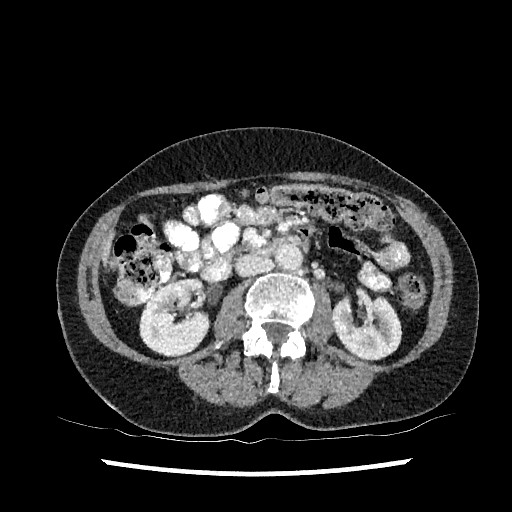 Computed tomography. 512x512. The liver is at region(102, 233, 112, 265). 2 kidney regions appear at region(333, 296, 401, 358); region(140, 280, 208, 355).